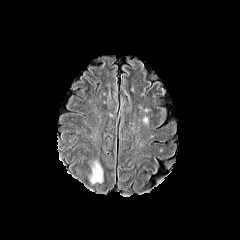
FLAIR magnetic resonance.
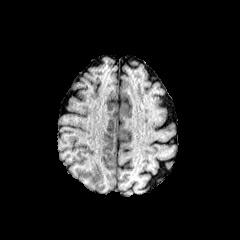
Same slice, T1-weighted magnetic resonance.
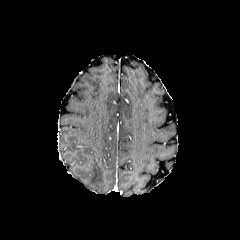
Post-contrast T1-weighted MR image.
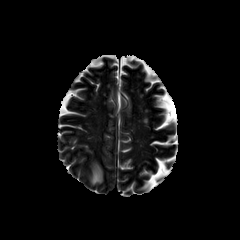
T2-weighted MR.
Head
Edema — (left=90, top=163, right=102, bottom=183).